Slice 50 of 95. 512x512 px. CT. 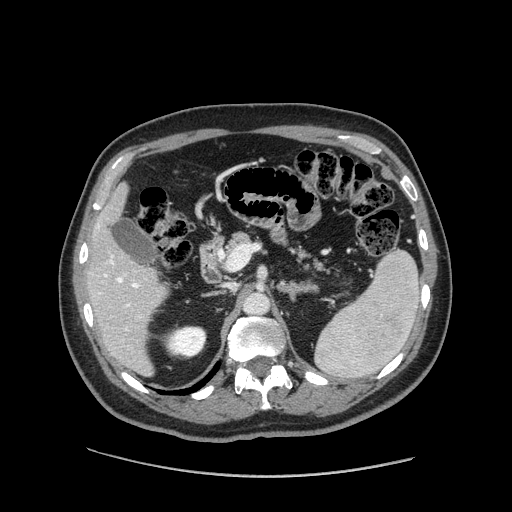

<segmentation>
  <pancreas>(225,233,248,253), (296,249,328,272)</pancreas>
</segmentation>